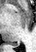
Hippocampus | Magnetic resonance
The posterior hippocampus is located at 13:43:18:46.